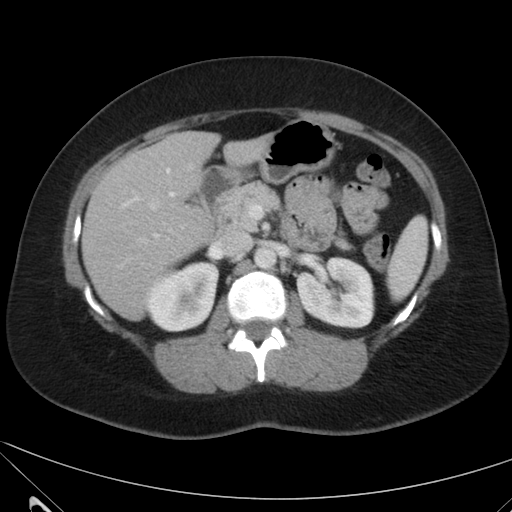

512x512 px | Abdomen | CT slice
Kidney: bounding box [148, 263, 216, 329], [299, 259, 372, 326].
Liver: bounding box [224, 136, 268, 166], [82, 132, 220, 318].